Brain | Slice 68/155
FLAIR magnetic resonance.
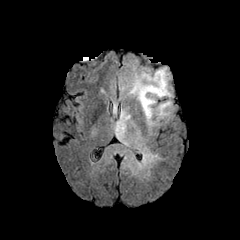
T1-weighted MR image.
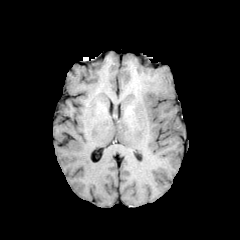
Post-contrast T1-weighted MRI.
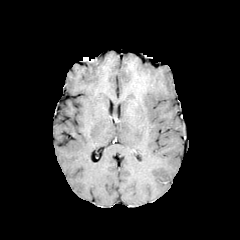
T2-weighted MR image.
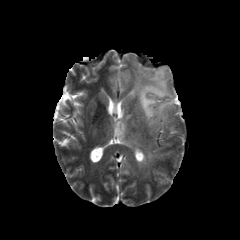
The non-enhancing tumor core is at [135, 74, 149, 91]. 2 edema regions are bounded by [116, 110, 131, 136], [129, 67, 173, 125].